Field of view 36x40 mm. MR image. Hippocampus. 36x40 px.
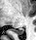 Posterior hippocampus: bounding box bbox=[11, 28, 24, 34].